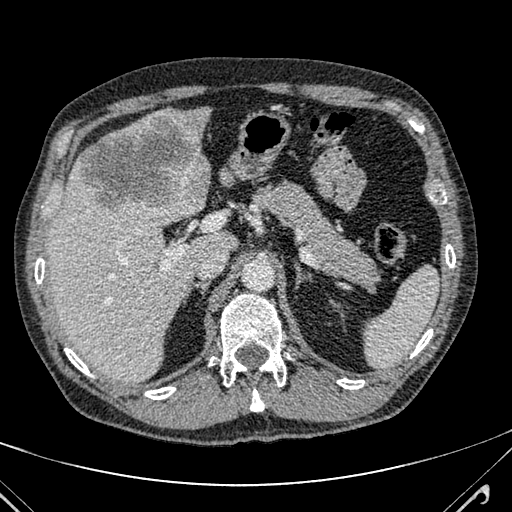
Liver | CT image
<segmentation>
  <liver><bbox>47, 157, 236, 383</bbox>, <bbox>110, 105, 210, 152</bbox>, <bbox>220, 168, 233, 185</bbox></liver>
  <focal_liver_lesion><bbox>78, 113, 209, 210</bbox></focal_liver_lesion>
</segmentation>